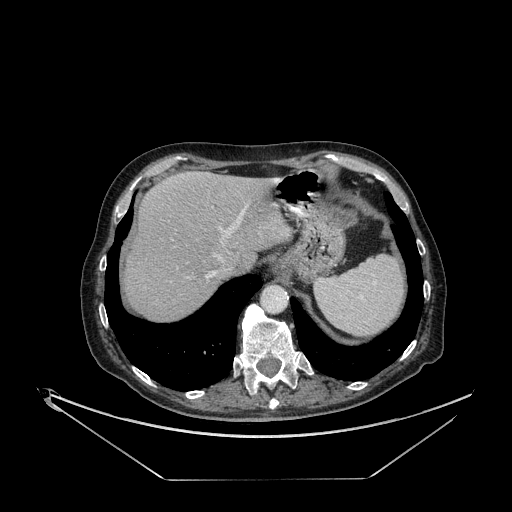

CT.
Liver — bbox(125, 170, 287, 320).